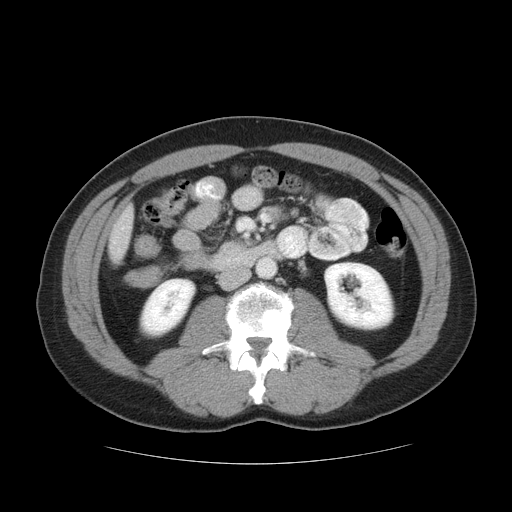 Computed tomography
pancreas:
  - 219, 243, 233, 256